FLAIR MR image.
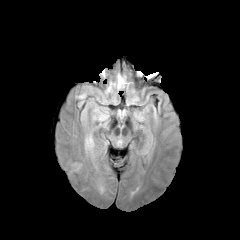
T1-weighted MRI.
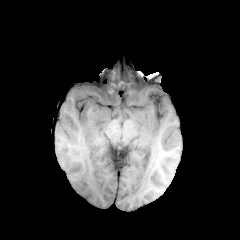
Post-contrast T1-weighted MR image.
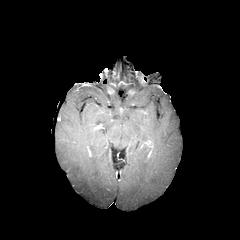
T2-weighted MR.
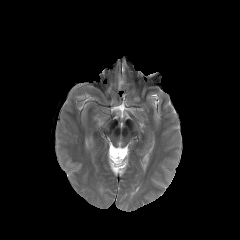
<segmentation>
  <edema>[x1=118, y1=109, x2=127, y2=118], [x1=102, y1=73, x2=131, y2=101]</edema>
</segmentation>